Abdomen. CT image.

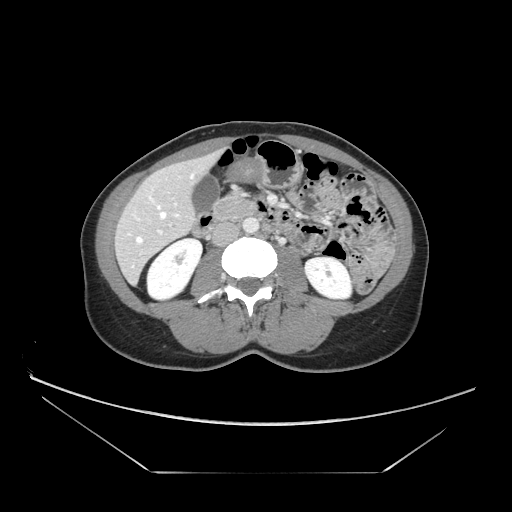 The pancreas is located at (x1=215, y1=197, x2=257, y2=219).